CT slice

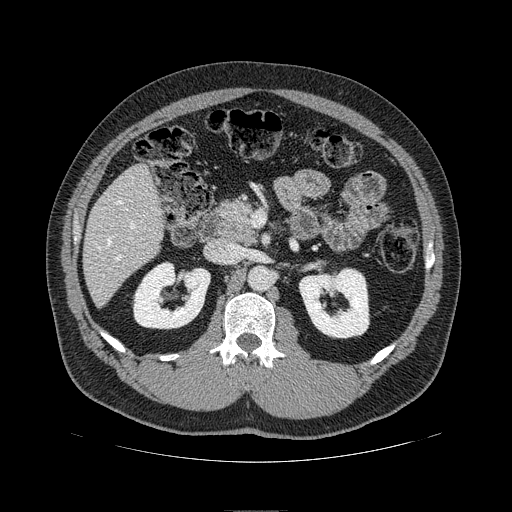
Pancreas = (219, 200, 255, 244).